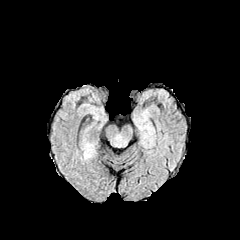
FLAIR MR.
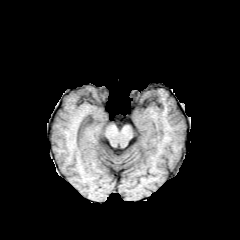
Same slice, T1-weighted MRI.
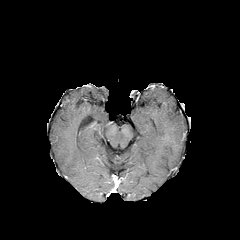
Post-contrast T1-weighted magnetic resonance of the same slice.
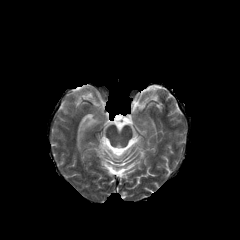
T2-weighted MR image.
{
  "edema": [
    "<bbox>83, 143, 94, 158</bbox>"
  ]
}